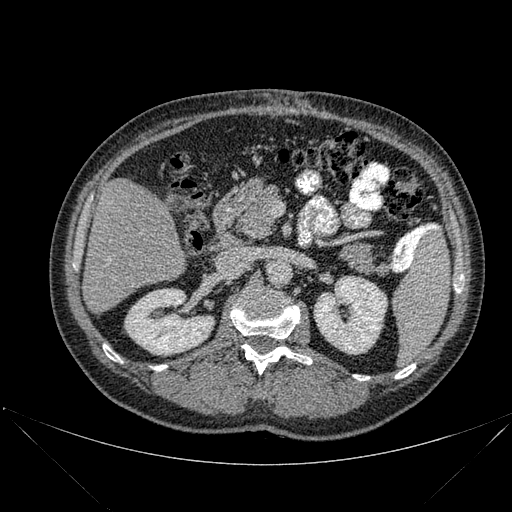

512x512; CT scan slice
• liver: (x1=83, y1=178, x2=186, y2=312)
• kidney: (x1=125, y1=289, x2=213, y2=354), (x1=314, y1=276, x2=386, y2=354)
• bone: (x1=395, y1=364, x2=415, y2=378), (x1=230, y1=293, x2=300, y2=338), (x1=353, y1=375, x2=369, y2=380), (x1=153, y1=365, x2=167, y2=370), (x1=103, y1=344, x2=122, y2=362), (x1=241, y1=344, x2=311, y2=374), (x1=454, y1=275, x2=463, y2=292)